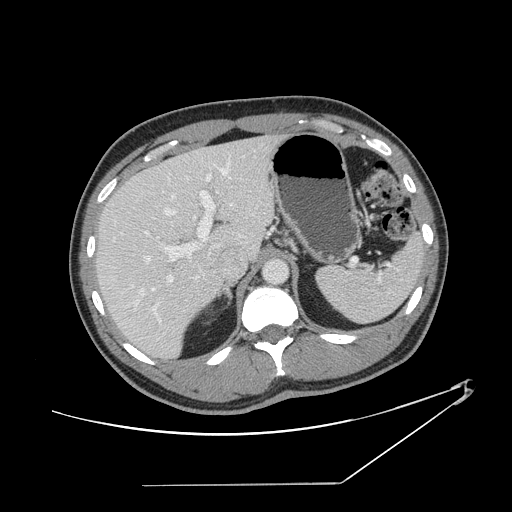
512x512 | CT

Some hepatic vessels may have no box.
The largest 15 hepatic vessel regions (of 21) are located at l=150, t=305, r=160, b=323; l=135, t=300, r=139, b=304; l=214, t=244, r=221, b=246; l=167, t=276, r=171, b=282; l=207, t=174, r=210, b=180; l=171, t=195, r=174, b=199; l=208, t=252, r=210, b=257; l=220, t=155, r=230, b=178; l=146, t=232, r=149, b=234; l=160, t=243, r=196, b=262; l=165, t=209, r=175, b=214; l=210, t=163, r=215, b=168; l=139, t=289, r=144, b=296; l=198, t=190, r=215, b=239; l=145, t=256, r=150, b=262.